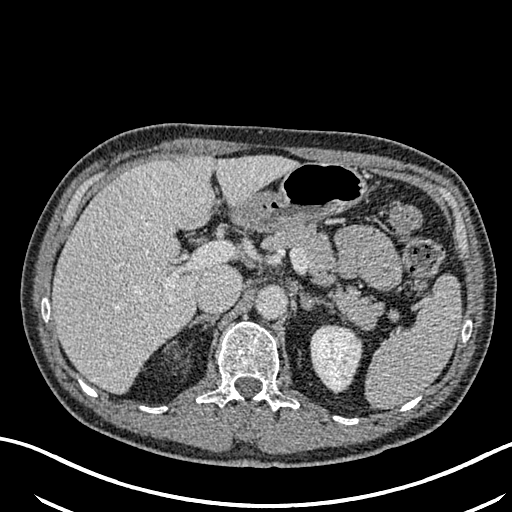

CT scan slice
Kidney at rect(311, 327, 360, 390).
Liver at rect(52, 155, 298, 392).